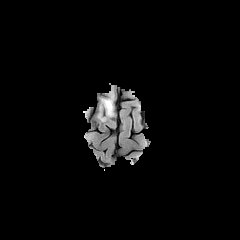
FLAIR magnetic resonance.
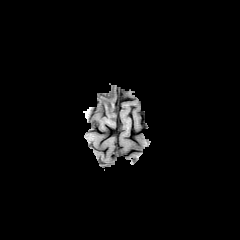
T1-weighted MR.
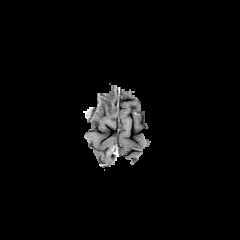
Post-contrast T1-weighted magnetic resonance of the same slice.
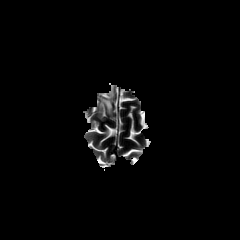
T2-weighted MRI.
<segmentation>
  <edema>{"x1": 96, "y1": 88, "x2": 113, "y2": 121}</edema>
  <non-enhancing_tumor_core>{"x1": 101, "y1": 96, "x2": 113, "y2": 115}</non-enhancing_tumor_core>
</segmentation>